240x240. Head.
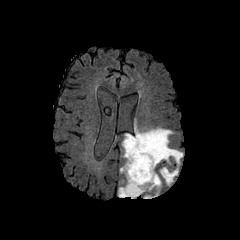
FLAIR magnetic resonance.
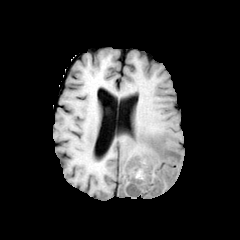
Same slice, T1-weighted MR image.
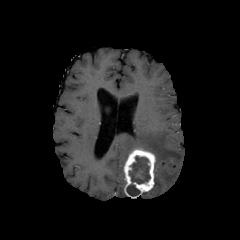
Same slice, post-contrast T1-weighted MR image.
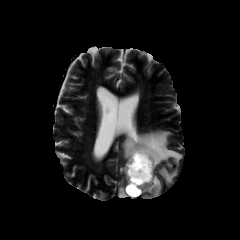
Same slice, T2-weighted MR image.
non-enhancing tumor core: region(127, 185, 139, 195); region(130, 156, 149, 183) | edema: region(143, 171, 162, 198); region(122, 123, 182, 185); region(118, 186, 127, 197) | enhancing tumor: region(122, 147, 156, 198)